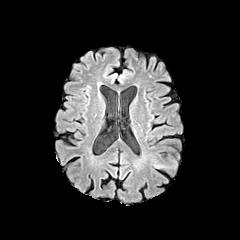
FLAIR MR.
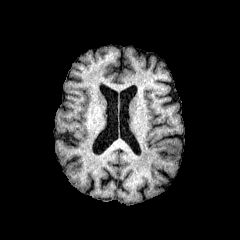
T1-weighted MR image.
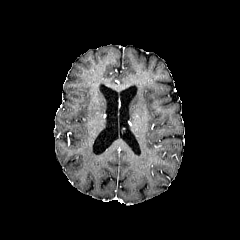
Same slice, post-contrast T1-weighted magnetic resonance.
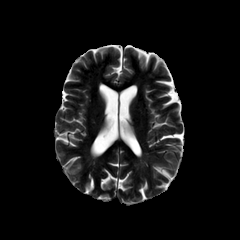
T2-weighted magnetic resonance.
240x240 px
The edema is located at l=147, t=153, r=177, b=176.